FLAIR MRI.
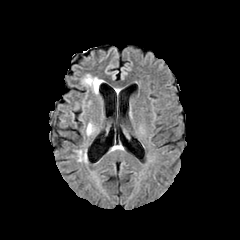
T1-weighted MRI.
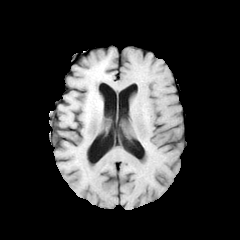
Post-contrast T1-weighted MR.
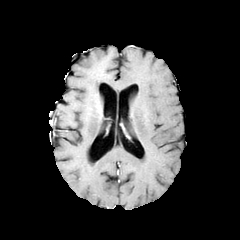
T2-weighted MRI.
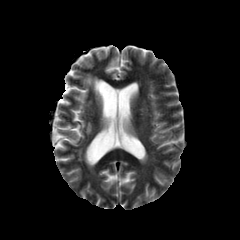
Image size 240x240.
Findings:
• edema: (76,149,87,161), (85,122,95,135), (82,74,104,101)